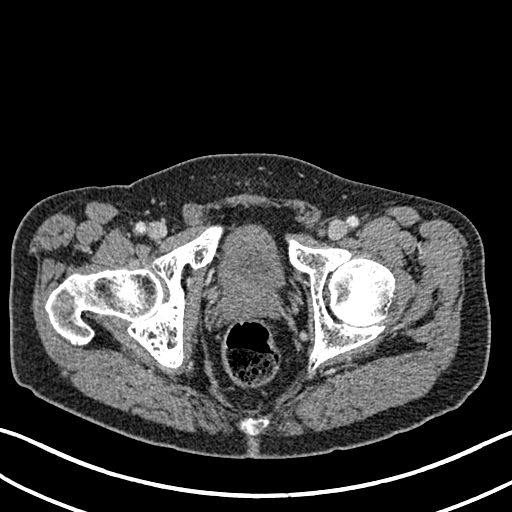

CT image

{"urinary_bladder": ["[217,230,284,300]"]}